512x512, CT slice 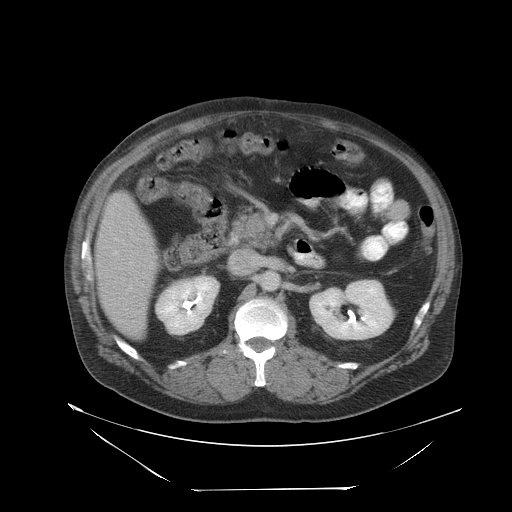 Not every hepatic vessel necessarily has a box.
Annotated regions:
- hepatic vessel: box=[114, 251, 116, 254]